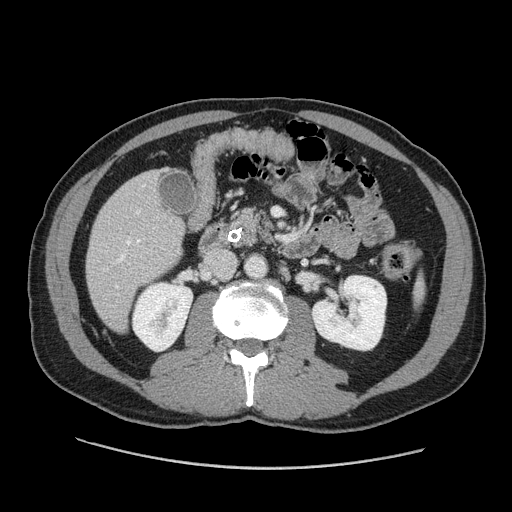

Abdomen | 512x512 px | CT
Annotated regions:
- pancreas: l=228, t=205, r=275, b=249